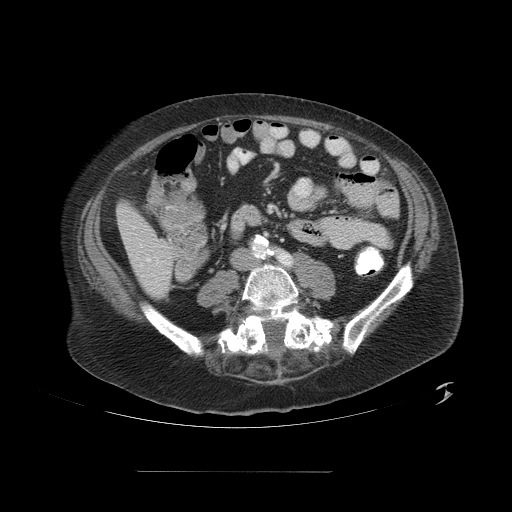
Abdomen, CT slice
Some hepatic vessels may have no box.
<segmentation>
  <hepatic_vessel>(x1=146, y1=258, x2=149, y2=261)</hepatic_vessel>
</segmentation>